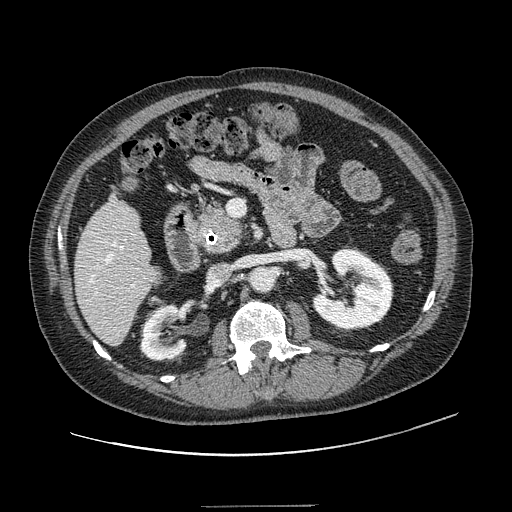

CT scan slice; Image size 512x512
The pancreas is bounded by left=195, top=200, right=243, bottom=255.